CT; Liver
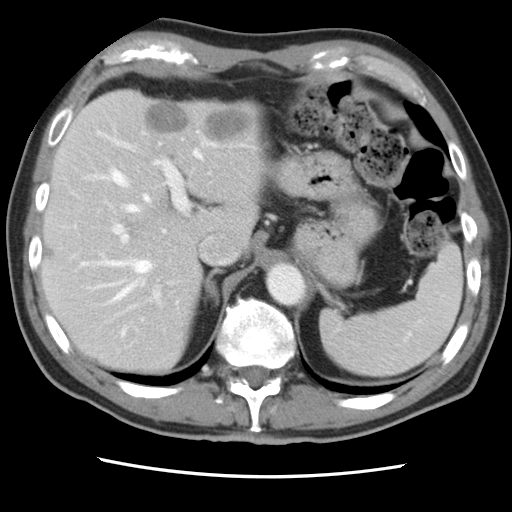
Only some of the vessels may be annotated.
Largest 15 of 16 hepatic vessel regions — 121 330 125 335, 102 258 151 272, 139 280 144 285, 127 205 137 210, 110 284 134 302, 114 224 128 242, 202 140 212 145, 145 196 149 200, 155 160 188 209, 110 170 126 184, 97 132 131 147, 153 291 160 300, 82 262 89 265, 163 229 165 232, 194 150 200 157.
Liver tumor — 205 108 249 139, 146 104 189 132.